FLAIR magnetic resonance.
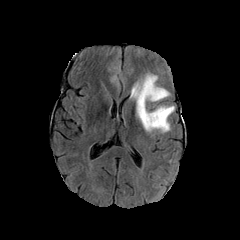
T1-weighted magnetic resonance.
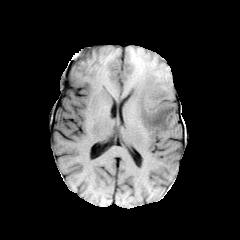
Post-contrast T1-weighted MR image.
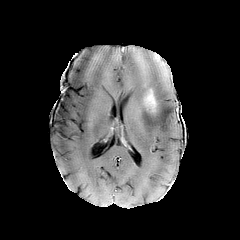
T2-weighted magnetic resonance.
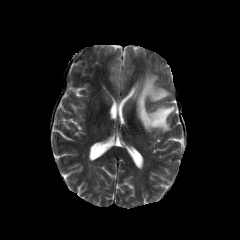
Head
Enhancing tumor: (146,91,155,106).
Edema: (129,72,175,133).